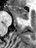

MR image.

Segmented structures:
* anterior hippocampus: 10:5:28:19